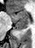
MRI

Anterior hippocampus — [x1=11, y1=9, x2=29, y2=22].
Posterior hippocampus — [x1=15, y1=23, x2=28, y2=30].